Computed tomography | Image size 512x512 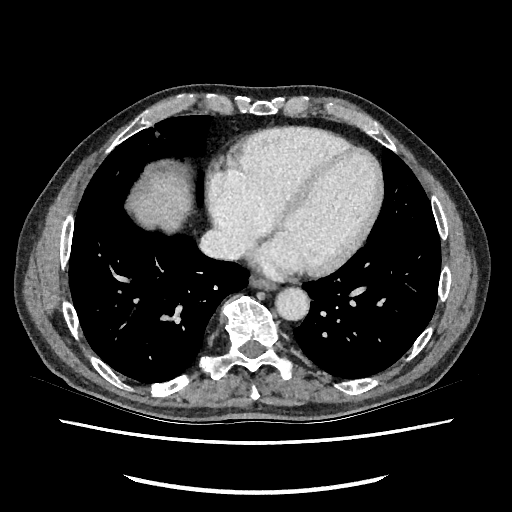 • liver: l=139, t=171, r=187, b=229